CT image. 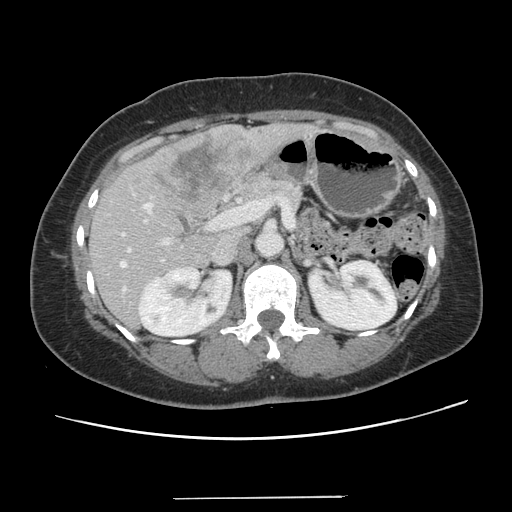

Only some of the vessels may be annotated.
<segmentation>
  <hepatic_vessel>x1=121, y1=261, x2=126, y2=267; x1=144, y1=219, x2=147, y2=222; x1=127, y1=249, x2=130, y2=251; x1=123, y1=287, x2=126, y2=291; x1=122, y1=233, x2=124, y2=235; x1=162, y1=238, x2=170, y2=244; x1=144, y1=204, x2=151, y2=213</hepatic_vessel>
  <liver_tumor>x1=152, y1=133, x2=255, y2=201</liver_tumor>
</segmentation>